CT scan slice. Liver.

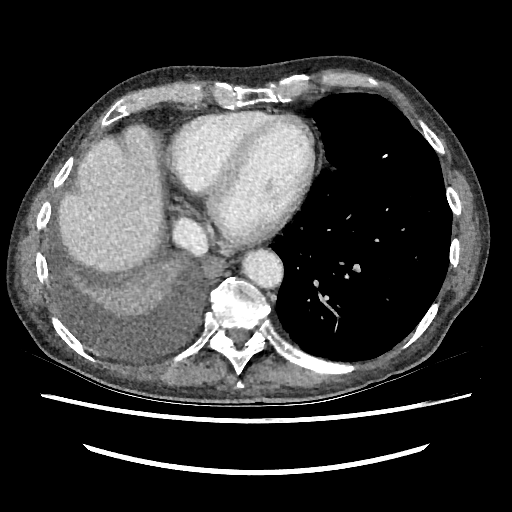

liver:
  - 60 127 161 271